CT image 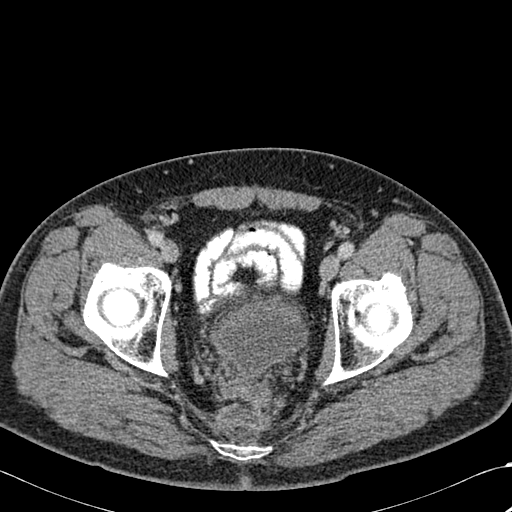 * bone: (x1=216, y1=444, x2=264, y2=459), (x1=325, y1=272, x2=412, y2=384), (x1=83, y1=263, x2=170, y2=376)